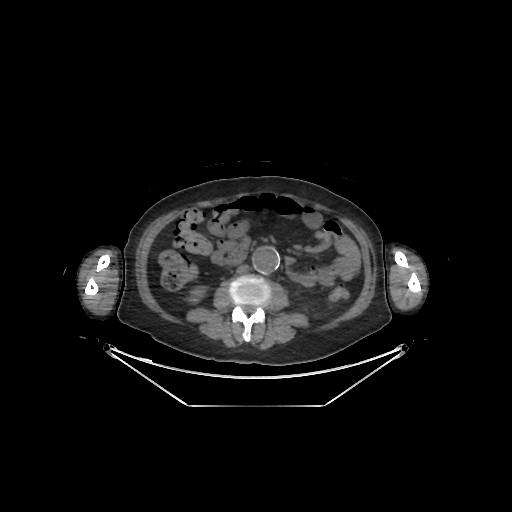

Image size 512x512. CT scan slice. 4 bone regions are located at 230, 276, 270, 341; 96, 254, 109, 271; 85, 277, 97, 297; 395, 251, 420, 293. The kidney appears at 185, 286, 206, 304.